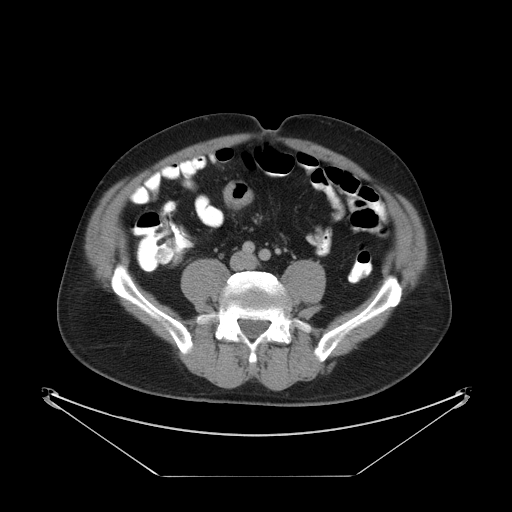
512x512; CT slice
Findings:
- colon tumor: [x1=224, y1=181, x2=253, y2=209]